CT image. Slice 442/574.

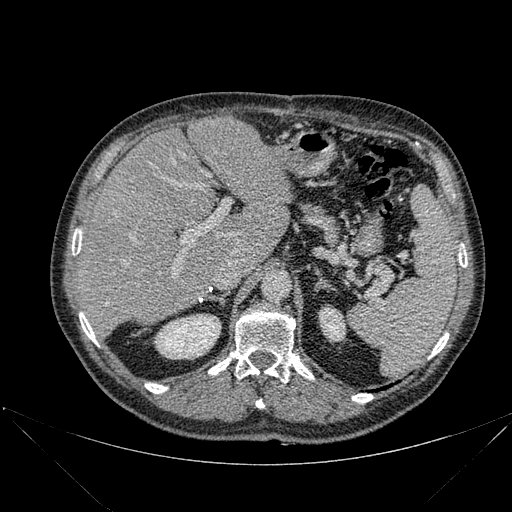 <segmentation>
  <liver>76, 117, 291, 338</liver>
  <bone>429, 333, 448, 358; 72, 232, 81, 255; 79, 312, 97, 344; 145, 383, 167, 393; 352, 393, 372, 403; 458, 253, 467, 266; 256, 399, 264, 407; 208, 310, 313, 382</bone>
  <kidney>319, 308, 345, 340; 155, 314, 220, 358</kidney>
</segmentation>